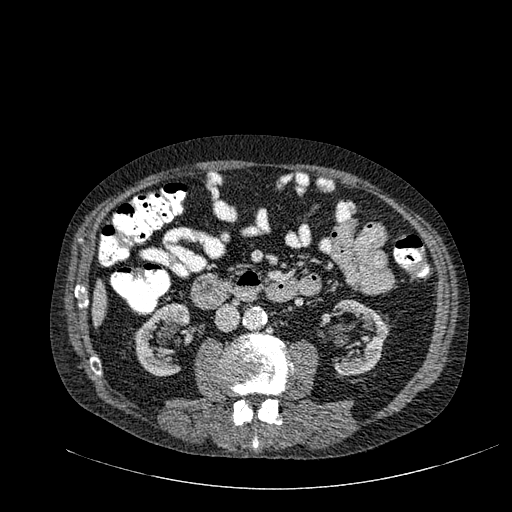

CT image
Annotated regions:
- kidney: <box>320,301,390,377</box>, <box>134,303,196,376</box>
- liver: <box>92,280,104,325</box>